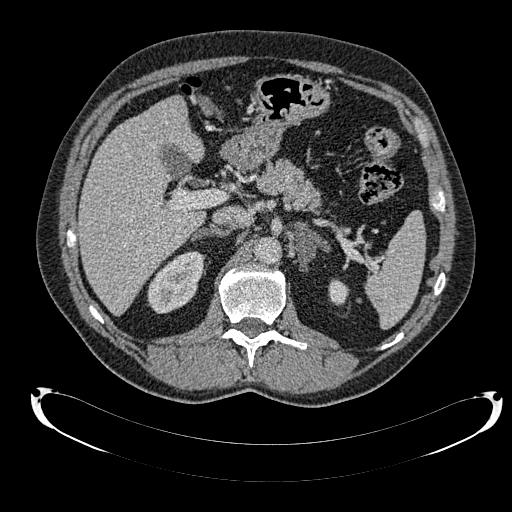 CT
Kidney at x1=330, y1=280, x2=347, y2=303; x1=148, y1=252, x2=203, y2=312.
Liver at x1=78, y1=96, x2=204, y2=313.